Image width 240 mm. Head.
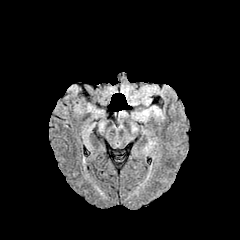
FLAIR magnetic resonance.
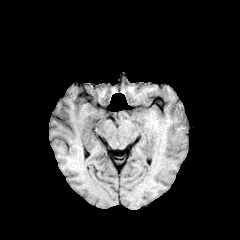
T1-weighted magnetic resonance of the same slice.
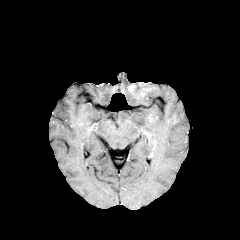
Post-contrast T1-weighted MRI.
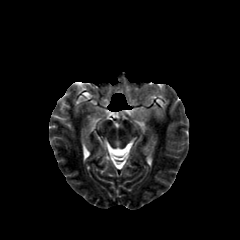
T2-weighted MR.
Edema at box(146, 85, 159, 94); box(131, 106, 157, 122).